240x240 px. Slice index 79.
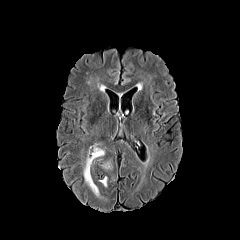
FLAIR MR image.
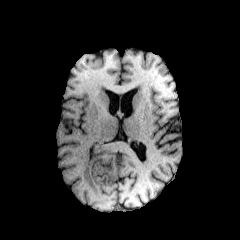
T1-weighted magnetic resonance of the same slice.
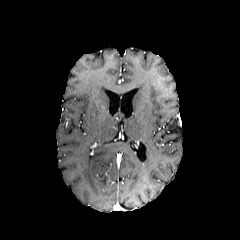
Post-contrast T1-weighted magnetic resonance.
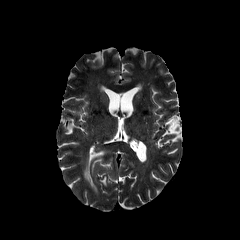
Same slice, T2-weighted magnetic resonance.
<segmentation>
  <edema>[83,147,104,195], [98,176,107,186]</edema>
</segmentation>